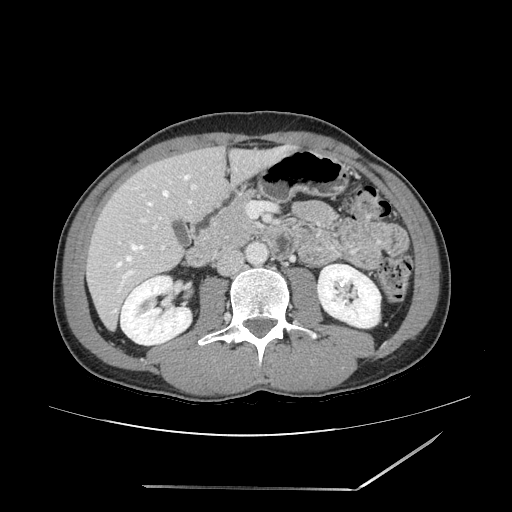

CT image
Pancreas: 199:194:257:254.